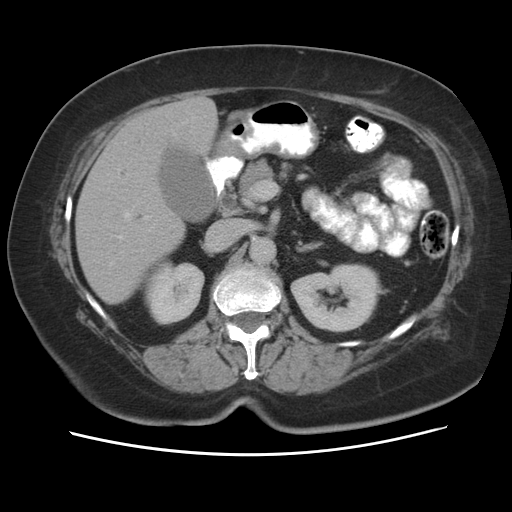
CT image | Abdomen
Pancreas: (x1=239, y1=159, x2=276, y2=185).